FLAIR MRI.
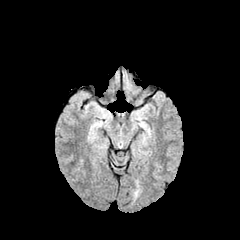
T1-weighted MR image.
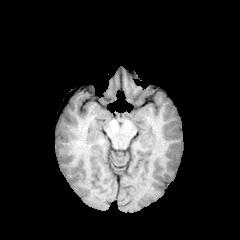
Post-contrast T1-weighted magnetic resonance.
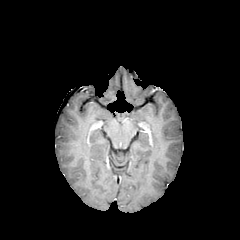
T2-weighted MRI.
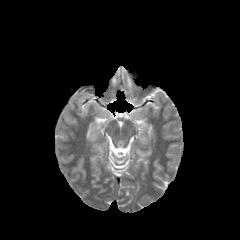
2 edema regions appear at 100,110,108,118; 134,113,142,120.